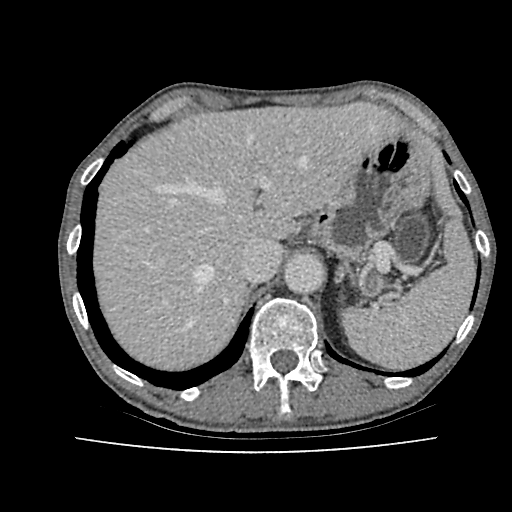
Liver. CT slice. 512x512. The liver is located at rect(92, 104, 405, 369).